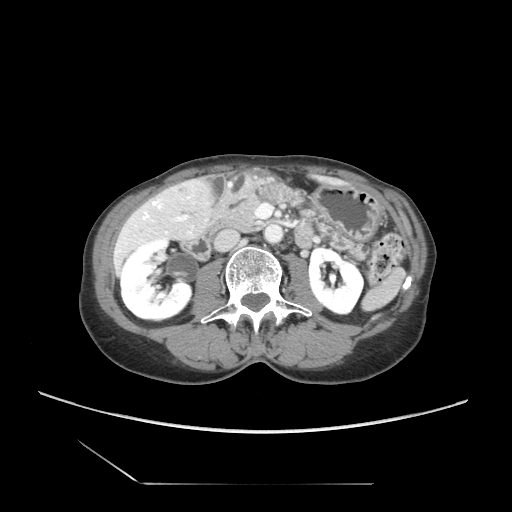
CT image | Abdomen

pancreatic_tumor:
  - region(261, 184, 282, 201)
pancreas:
  - region(238, 183, 363, 257)